FLAIR MR image.
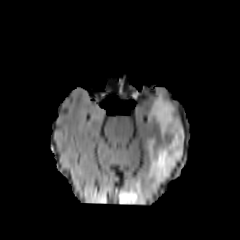
T1-weighted MR.
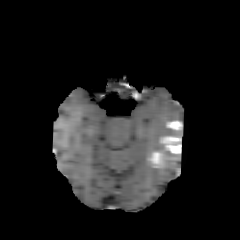
Post-contrast T1-weighted MRI.
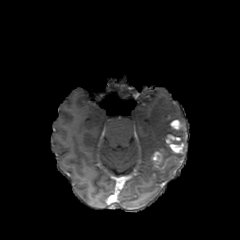
T2-weighted magnetic resonance.
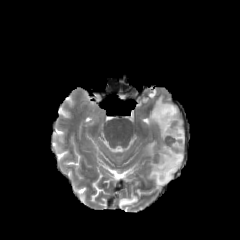
Head
Annotated regions:
- edema: <bbox>146, 92, 184, 184</bbox>, <bbox>119, 197, 137, 203</bbox>
- enhancing tumor: <bbox>152, 152, 163, 164</bbox>, <bbox>166, 134, 185, 153</bbox>, <bbox>170, 120, 182, 129</bbox>
- non-enhancing tumor core: <bbox>160, 155, 177, 164</bbox>